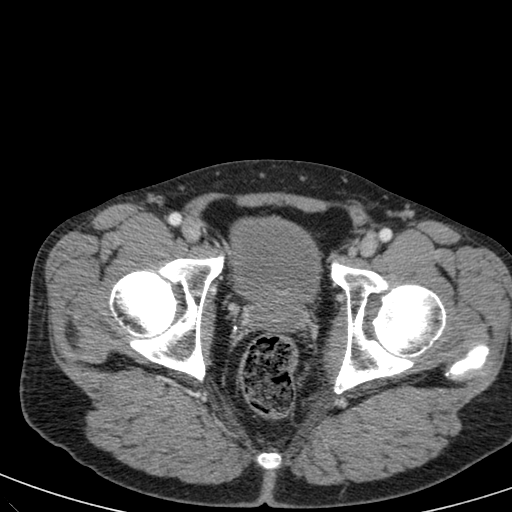
Image size 512x512. CT scan slice. Lower abdomen. urinary_bladder:
  - box=[228, 216, 320, 304]